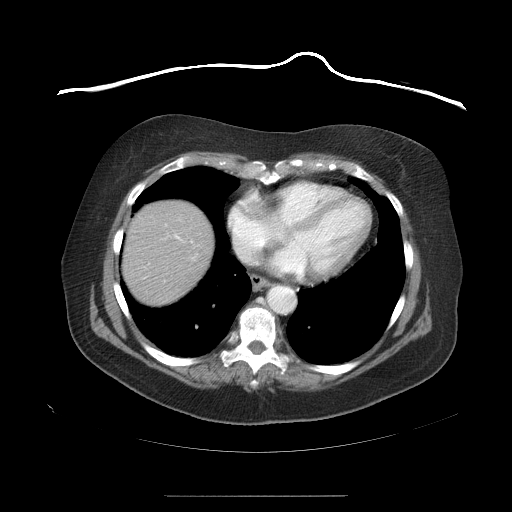

CT | Image size 512x512
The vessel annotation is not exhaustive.
2 hepatic vessel regions are located at <box>191,256,195,259</box>, <box>174,236,179,238</box>.